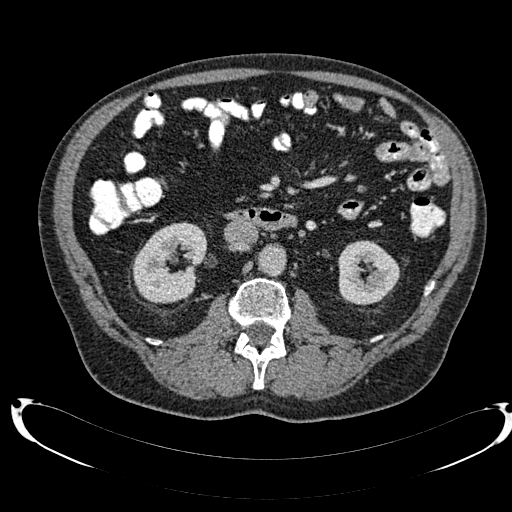
Abdomen; CT image; 512x512
2 kidney regions are bounded by (x1=338, y1=240, x2=399, y2=304), (x1=133, y1=222, x2=206, y2=303).